FLAIR MRI.
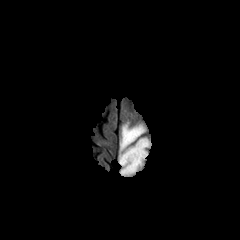
T1-weighted MR.
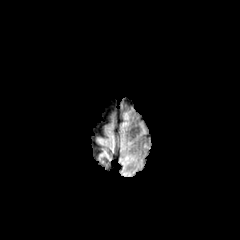
Post-contrast T1-weighted MR image.
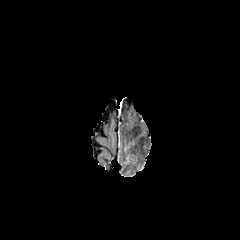
T2-weighted MRI.
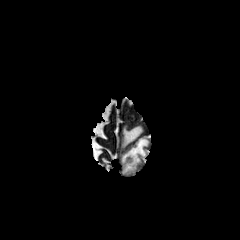
240x240 px
Findings:
* edema: 120 127 150 176